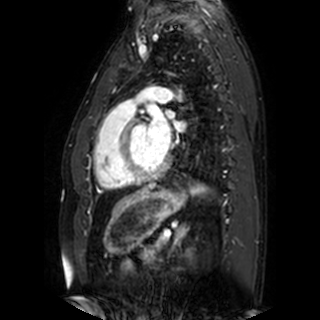
MRI, Cardiac

Left atrium: bounding box 166:109:174:119, 174:122:183:130, 147:109:170:152.